CT scan slice; Image size 512x512; Slice index 30; Abdomen

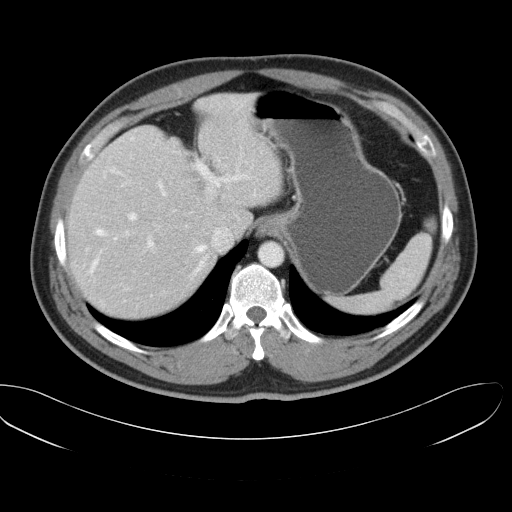
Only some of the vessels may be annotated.
The most prominent 15 hepatic vessel regions (of 22) appear at <bbox>195, 147, 250, 193</bbox>, <bbox>130, 153, 132, 158</bbox>, <bbox>123, 287, 129, 290</bbox>, <bbox>127, 213, 135, 220</bbox>, <bbox>157, 179, 165, 195</bbox>, <bbox>147, 238, 153, 251</bbox>, <bbox>95, 229, 106, 234</bbox>, <bbox>88, 257, 98, 274</bbox>, <bbox>103, 171, 105, 177</bbox>, <bbox>195, 245, 205, 252</bbox>, <bbox>107, 167, 123, 175</bbox>, <bbox>190, 255, 207, 278</bbox>, <bbox>212, 227, 232, 250</bbox>, <bbox>217, 157, 220, 165</bbox>, <bbox>125, 231, 128, 236</bbox>.